Head, Slice index 93
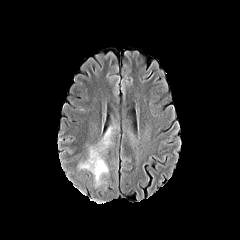
FLAIR magnetic resonance.
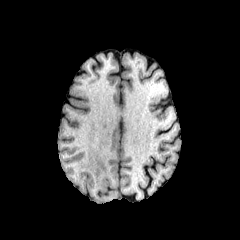
T1-weighted MRI.
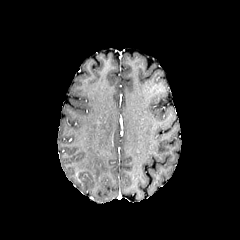
Same slice, post-contrast T1-weighted magnetic resonance.
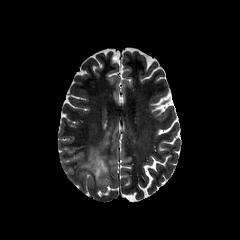
T2-weighted MR image of the same slice.
Edema = 80:147:107:185.